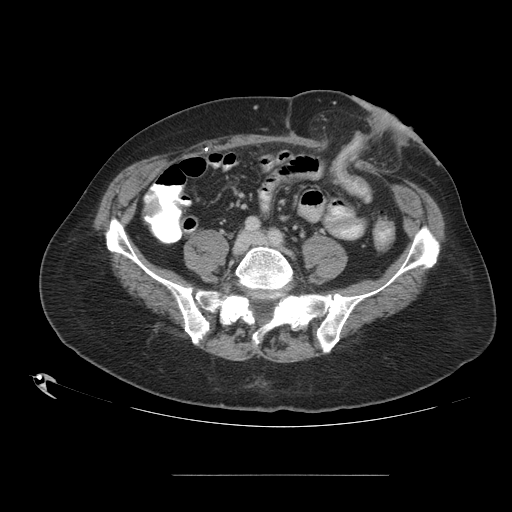

CT, Image size 512x512
The colon tumor is bounded by x1=144, y1=198, x2=160, y2=216.